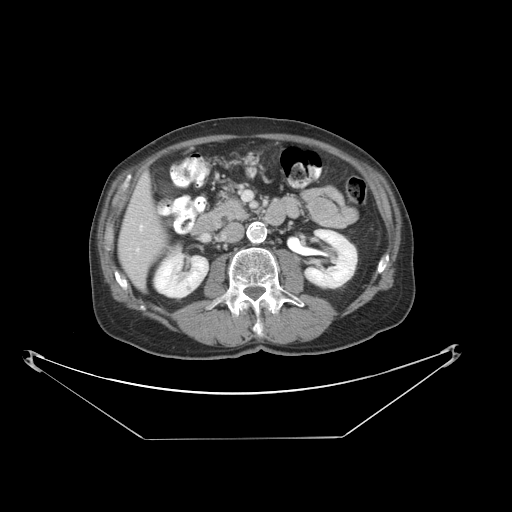 CT scan slice. Liver. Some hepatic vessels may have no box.
Hepatic vessel at (left=139, top=225, right=142, bottom=230), (left=136, top=247, right=139, bottom=251).